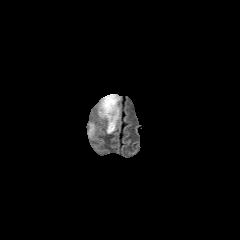
FLAIR MRI.
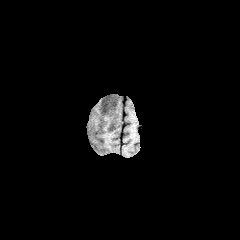
T1-weighted magnetic resonance.
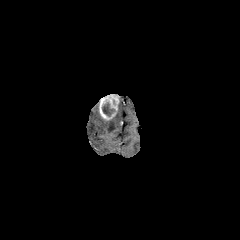
Post-contrast T1-weighted MR of the same slice.
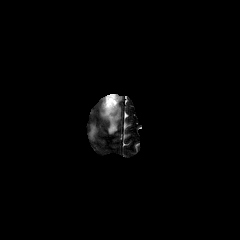
Same slice, T2-weighted MR image.
<segmentation>
  <enhancing_tumor>99:94:118:119</enhancing_tumor>
  <edema>106:104:120:133, 87:122:96:138</edema>
</segmentation>